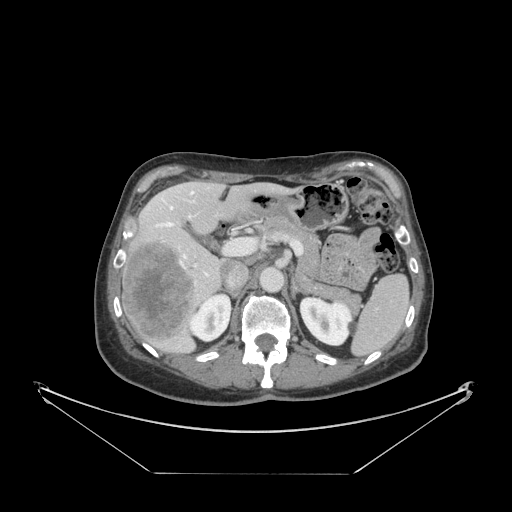
Image size 512x512, Abdomen, CT slice

spleen:
  - x1=353, y1=276, x2=409, y2=354